Slice 32/39. MR.
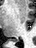 Posterior hippocampus: 12, 39, 18, 41.